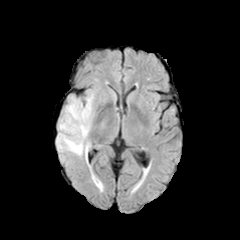
FLAIR MR image.
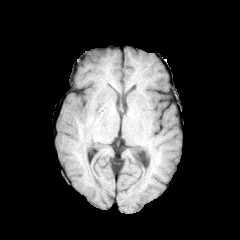
T1-weighted MR image.
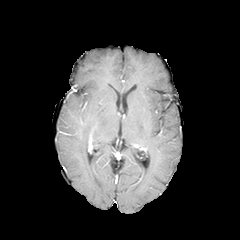
Post-contrast T1-weighted MR image of the same slice.
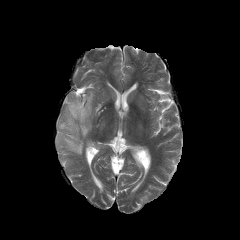
T2-weighted MRI of the same slice.
The edema lies within box=[56, 90, 95, 166].